FLAIR MR.
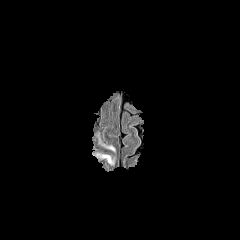
T1-weighted MRI.
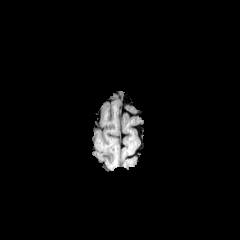
Post-contrast T1-weighted MR.
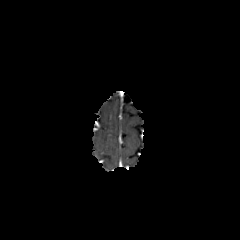
T2-weighted MRI.
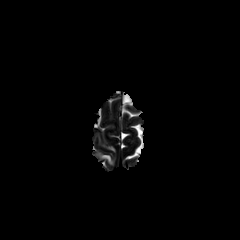
Edema at (left=96, top=154, right=113, bottom=163).